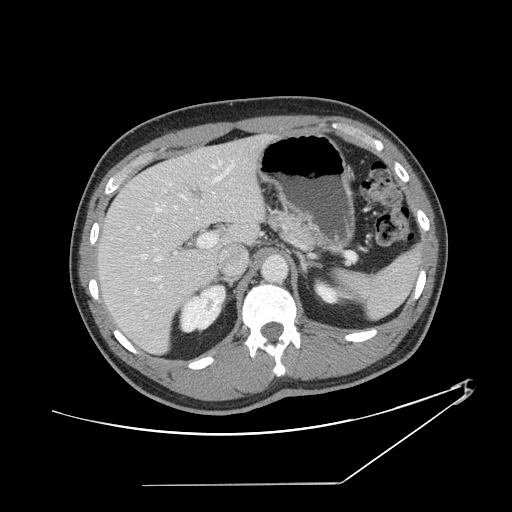

CT. Abdomen. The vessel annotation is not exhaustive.
<segmentation partial="true">
  <hepatic_vessel shown="15" total="18">l=156, t=257, r=161, b=260; l=141, t=255, r=146, b=258; l=181, t=195, r=186, b=199; l=163, t=190, r=165, b=191; l=213, t=161, r=221, b=168; l=212, t=160, r=234, b=182; l=160, t=286, r=161, b=289; l=156, t=207, r=160, b=212; l=148, t=277, r=159, b=280; l=169, t=183, r=171, b=185; l=174, t=206, r=176, b=208; l=154, t=232, r=158, b=235; l=135, t=290, r=138, b=293; l=197, t=233, r=216, b=247; l=137, t=227, r=139, b=229</hepatic_vessel>
</segmentation>